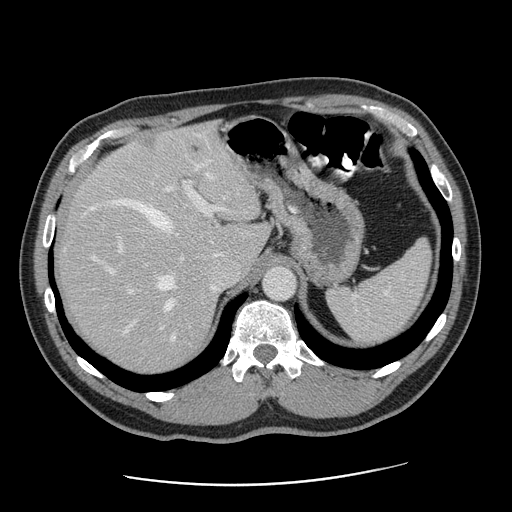
CT, Abdomen

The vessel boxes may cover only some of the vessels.
Liver tumor at box(187, 142, 202, 155); box(138, 136, 158, 150).
Largest 15 of 17 hepatic vessel regions at box(206, 173, 213, 178); box(94, 257, 100, 261); box(120, 242, 123, 250); box(172, 335, 174, 340); box(202, 243, 246, 283); box(124, 329, 128, 332); box(104, 264, 112, 270); box(90, 206, 98, 208); box(165, 300, 173, 310); box(184, 181, 217, 215); box(128, 287, 132, 291); box(196, 164, 199, 169); box(168, 187, 173, 189); box(157, 276, 175, 289); box(106, 199, 171, 227).